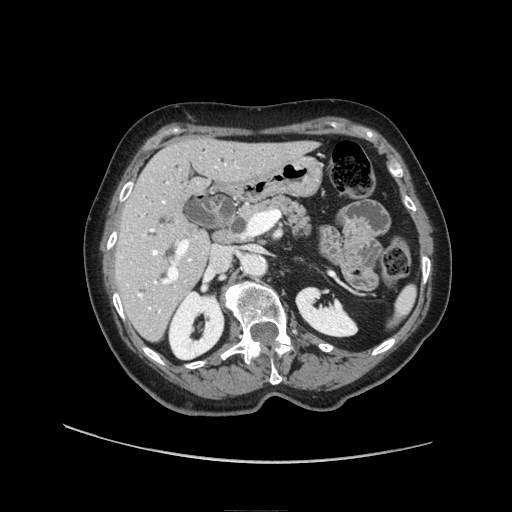 512x512, Computed tomography
Pancreas: bounding box x1=242, y1=197, x2=309, y2=236.